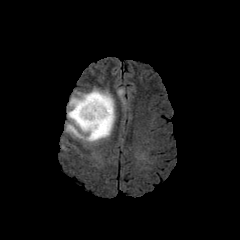
FLAIR magnetic resonance.
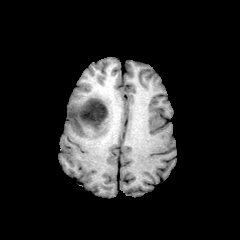
T1-weighted MR image.
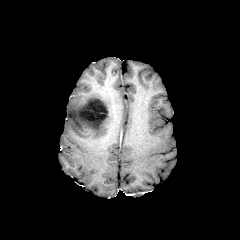
Same slice, post-contrast T1-weighted MRI.
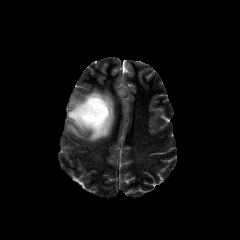
T2-weighted MR.
Head.
<segmentation>
  <edema>[65, 89, 115, 142]</edema>
  <non-enhancing_tumor_core>[73, 96, 113, 140]</non-enhancing_tumor_core>
</segmentation>